FLAIR MR image.
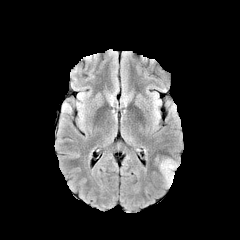
T1-weighted MR.
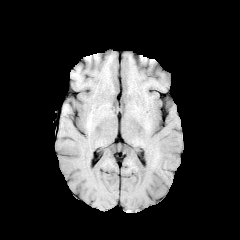
Post-contrast T1-weighted magnetic resonance.
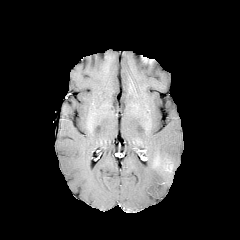
T2-weighted magnetic resonance.
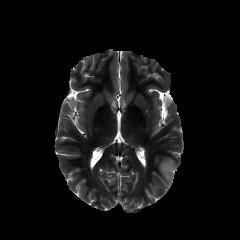
{
  "edema": [
    "left=160, top=158, right=176, bottom=187"
  ]
}